FLAIR MRI.
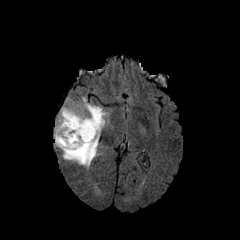
T1-weighted MR image.
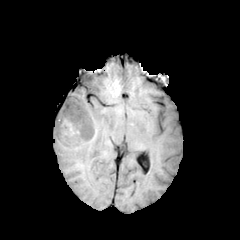
Post-contrast T1-weighted MR.
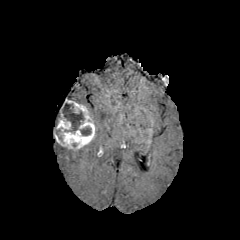
T2-weighted MR.
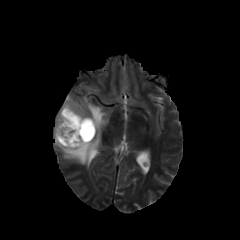
240x240
<segmentation>
  <non-enhancing_tumor_core><bbox>56, 129, 64, 142</bbox>, <bbox>61, 103, 91, 136</bbox></non-enhancing_tumor_core>
  <edema><bbox>54, 95, 111, 170</bbox></edema>
  <enhancing_tumor><bbox>54, 98, 94, 150</bbox></enhancing_tumor>
</segmentation>